Medial temporal lobe | MR image 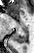

posterior hippocampus: <box>14,27,27,43</box>